Field of view 240x240 mm. Brain.
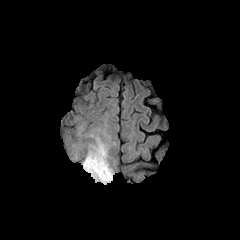
FLAIR magnetic resonance.
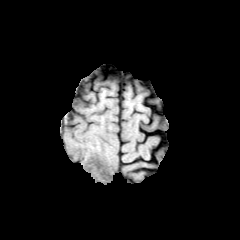
T1-weighted MR of the same slice.
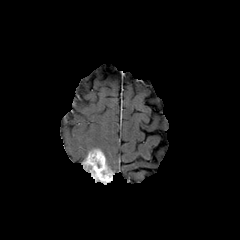
Post-contrast T1-weighted MRI.
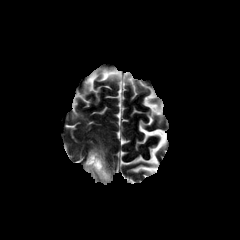
T2-weighted MR image.
{"enhancing_tumor": ["(83,148,113,183)"], "edema": ["(82,124,116,172)", "(77,124,84,136)", "(71,142,82,160)"]}